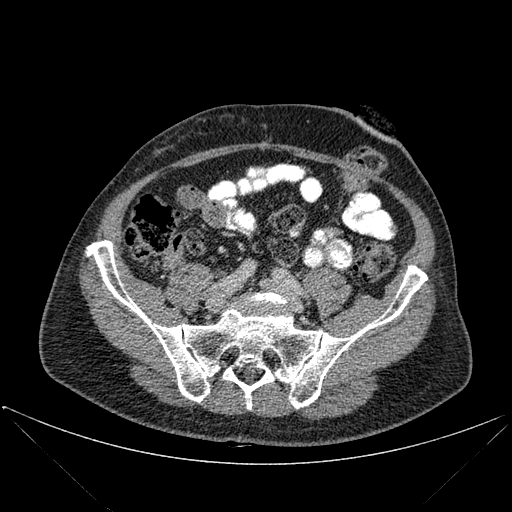

CT | 512x512 px
<segmentation>
  <bone><box>86,240,427,409</box></bone>
</segmentation>